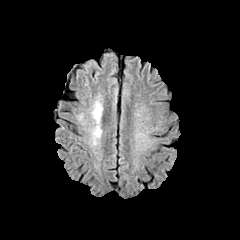
FLAIR MRI.
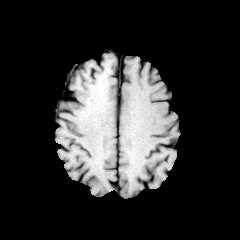
T1-weighted MR image.
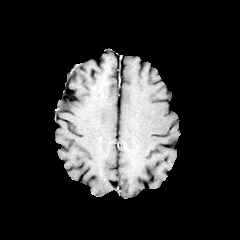
Post-contrast T1-weighted magnetic resonance.
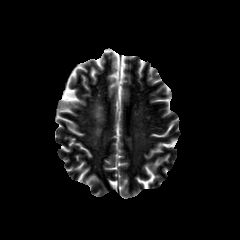
T2-weighted MR image of the same slice.
Brain
* edema: (91,94,103,123), (92,125,101,136)